Image size 240x240, Slice 111/155, Brain, Field of view 240x240 mm
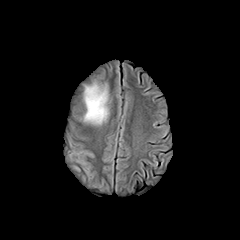
FLAIR MRI.
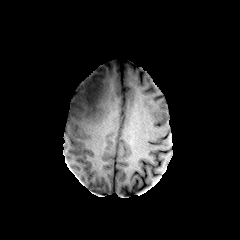
T1-weighted MRI.
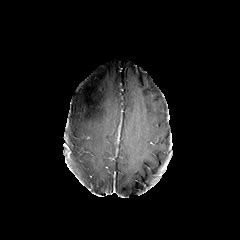
Same slice, post-contrast T1-weighted magnetic resonance.
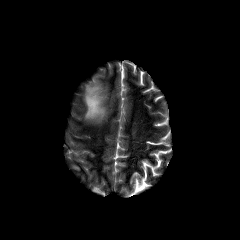
T2-weighted MR image of the same slice.
The edema is located at rect(82, 81, 108, 125).